FLAIR MR image.
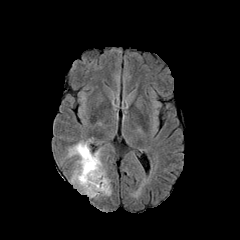
T1-weighted MR.
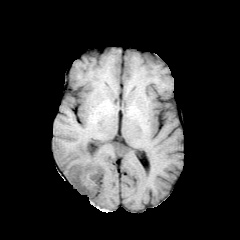
Post-contrast T1-weighted MR image.
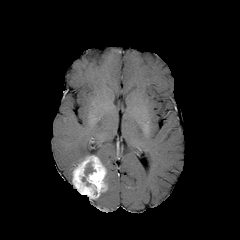
T2-weighted MRI.
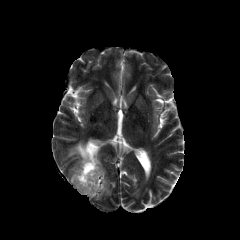
Image size 240x240 | Head
The non-enhancing tumor core is bounded by box=[85, 163, 92, 174]. 2 edema regions are bounded by box=[102, 178, 111, 195]; box=[67, 140, 89, 165]. The enhancing tumor appears at box=[72, 155, 107, 198].